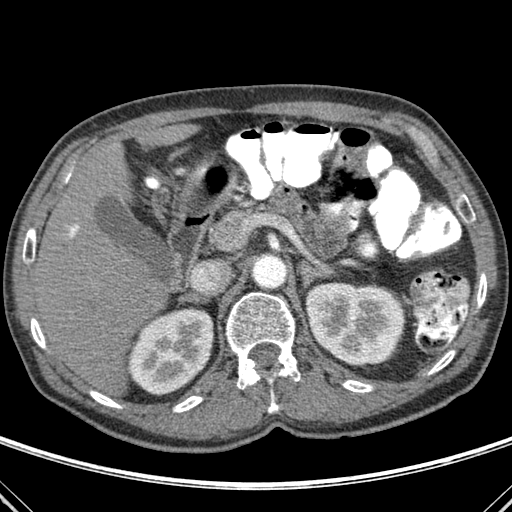 CT image
2 kidney regions are bounded by {"x1": 307, "y1": 284, "x2": 403, "y2": 363}, {"x1": 130, "y1": 310, "x2": 212, "y2": 393}. 2 liver regions appear at {"x1": 33, "y1": 145, "x2": 167, "y2": 396}, {"x1": 136, "y1": 125, "x2": 196, "y2": 145}. 10 bone regions are located at {"x1": 173, "y1": 396, "x2": 202, "y2": 412}, {"x1": 90, "y1": 391, "x2": 121, "y2": 408}, {"x1": 457, "y1": 194, "x2": 475, "y2": 220}, {"x1": 268, "y1": 387, "x2": 278, "y2": 412}, {"x1": 31, "y1": 318, "x2": 45, "y2": 348}, {"x1": 477, "y1": 273, "x2": 486, "y2": 307}, {"x1": 428, "y1": 350, "x2": 454, "y2": 374}, {"x1": 226, "y1": 292, "x2": 299, "y2": 388}, {"x1": 23, "y1": 228, "x2": 35, "y2": 261}, {"x1": 342, "y1": 380, "x2": 372, "y2": 392}.